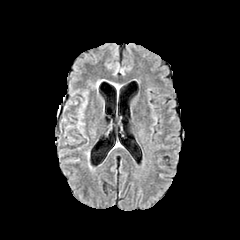
FLAIR MRI.
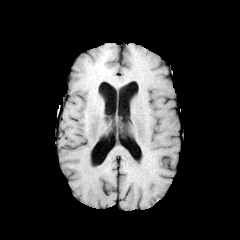
Same slice, T1-weighted MR image.
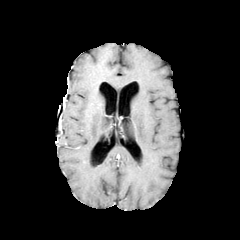
Post-contrast T1-weighted MR.
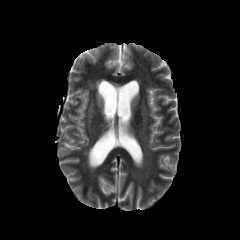
T2-weighted MR.
The edema is bounded by x1=59 y1=114 x2=71 y2=134.